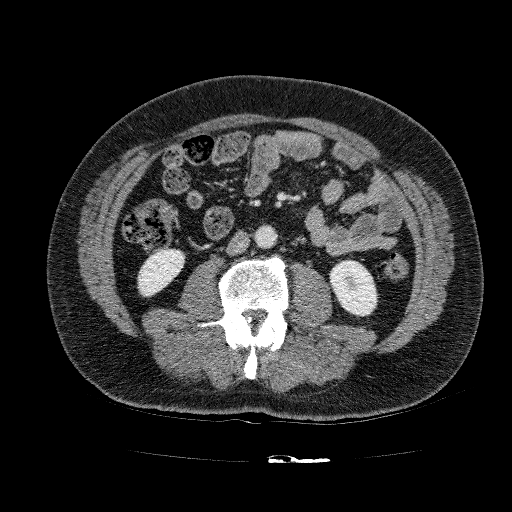
Abdomen, Image size 512x512, CT
<segmentation>
  <kidney>[x1=330, y1=260, x2=376, y2=315], [x1=138, y1=249, x2=184, y2=295]</kidney>
</segmentation>